FLAIR MR image.
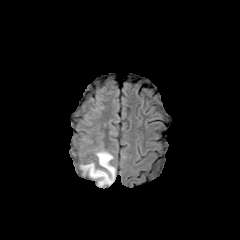
T1-weighted MR.
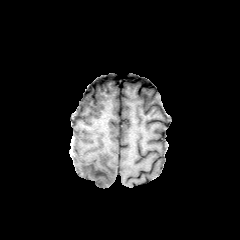
Post-contrast T1-weighted magnetic resonance.
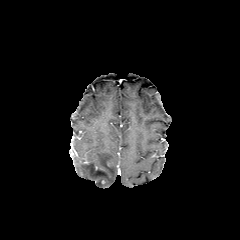
T2-weighted magnetic resonance.
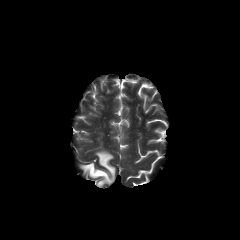
Image size 240x240.
non-enhancing_tumor_core:
  - <box>90,166,107,178</box>
edema:
  - <box>80,150,115,186</box>